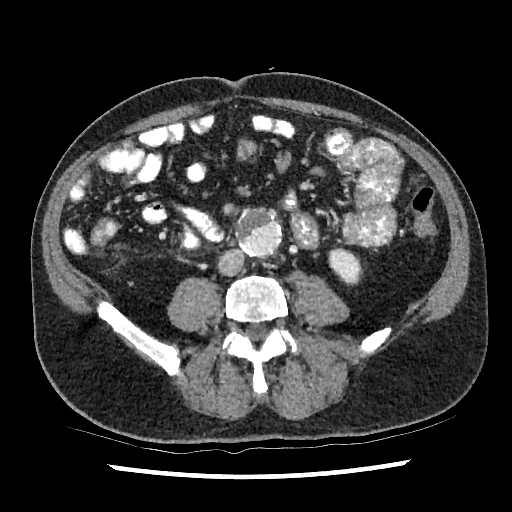 CT scan slice

<segmentation>
  <kidney>{"x1": 336, "y1": 257, "x2": 359, "y2": 282}</kidney>
</segmentation>